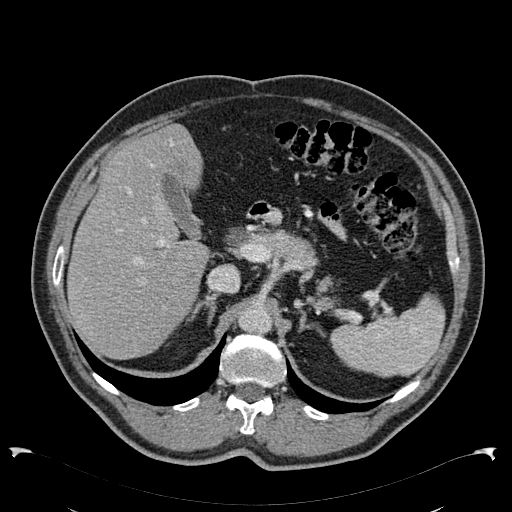

Computed tomography | Liver
focal_liver_lesion:
  - rect(151, 195, 167, 214)
liver:
  - rect(67, 125, 210, 359)